Slice index 55. CT image.
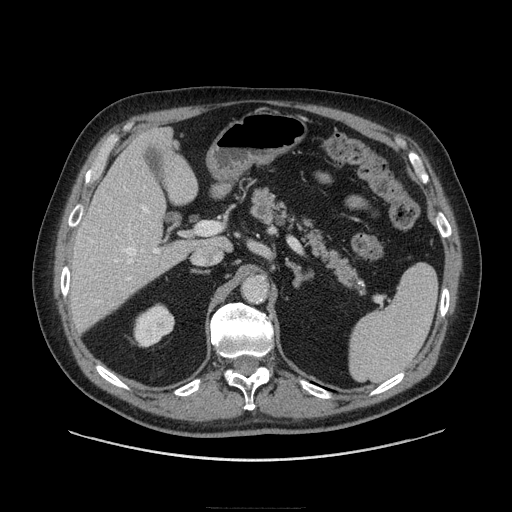
The pancreatic tumor is located at {"x1": 257, "y1": 205, "x2": 269, "y2": 217}. The pancreas is located at {"x1": 250, "y1": 187, "x2": 365, "y2": 292}.